Slice 116 of 565 | 512x512 | CT scan slice

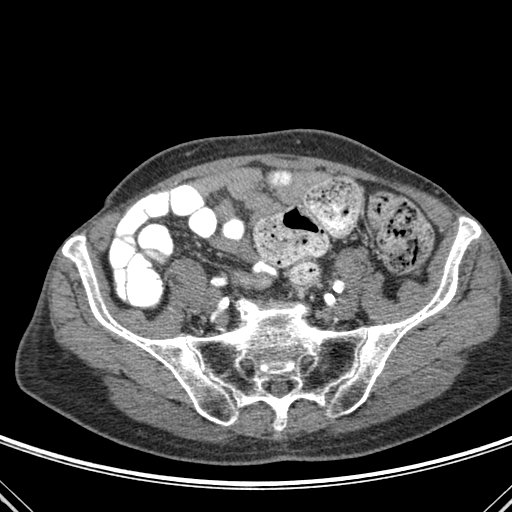
The bone is at (62, 217, 481, 430).